Computed tomography, Slice 411 of 722
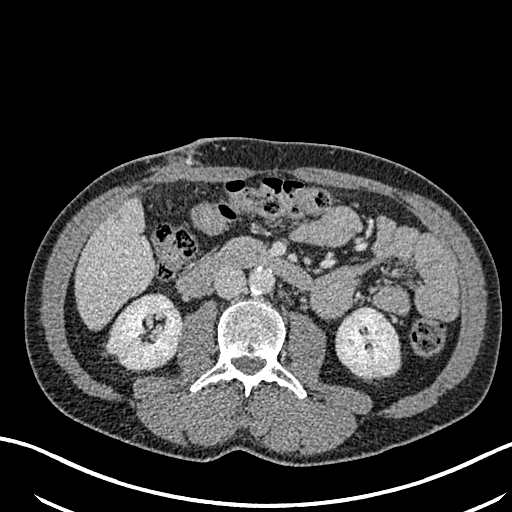
• hepatic lesion: 114,212,123,219
• kidney: 336,308,399,376; 109,295,181,368
• liver: 75,198,152,328